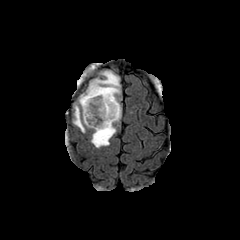
FLAIR MR.
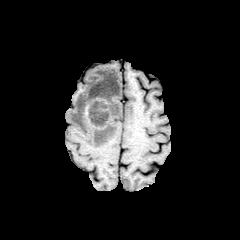
T1-weighted MR image of the same slice.
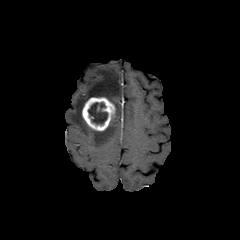
Same slice, post-contrast T1-weighted MR.
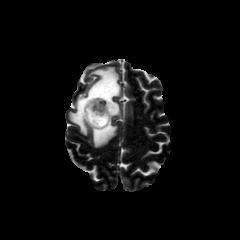
Same slice, T2-weighted MR.
Brain.
Edema: 71, 65, 120, 148.
Non-enhancing tumor core: 88, 102, 107, 124.
Enhancing tumor: 82, 97, 115, 131.